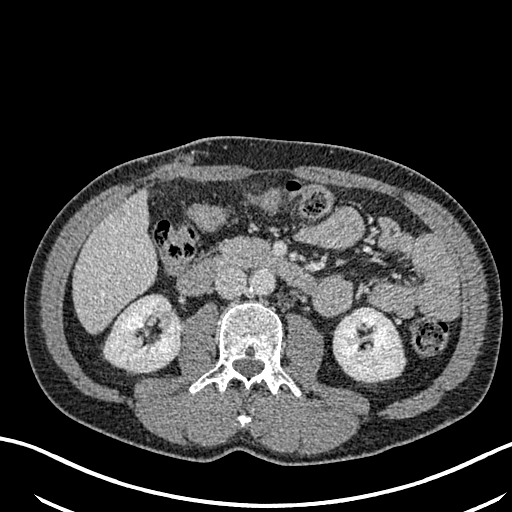
CT slice, 512x512
* liver lesion: <bbox>117, 208, 126, 216</bbox>
* liver: <bbox>73, 191, 154, 331</bbox>
* kidney: <bbox>333, 308, 404, 380</bbox>, <bbox>106, 295, 180, 371</bbox>